CT scan slice 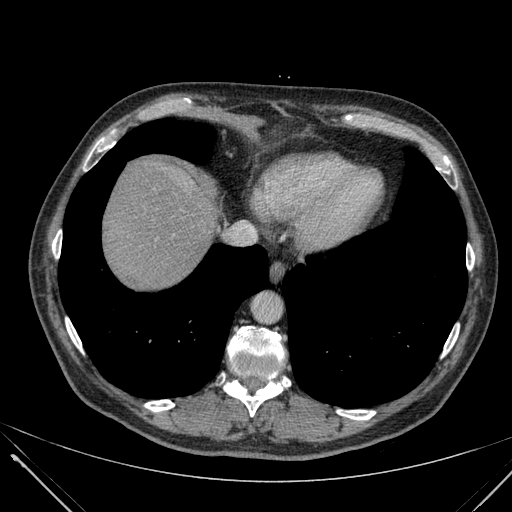

Liver — <box>103,156,219,289</box>.